CT; Slice index 32; Abdomen 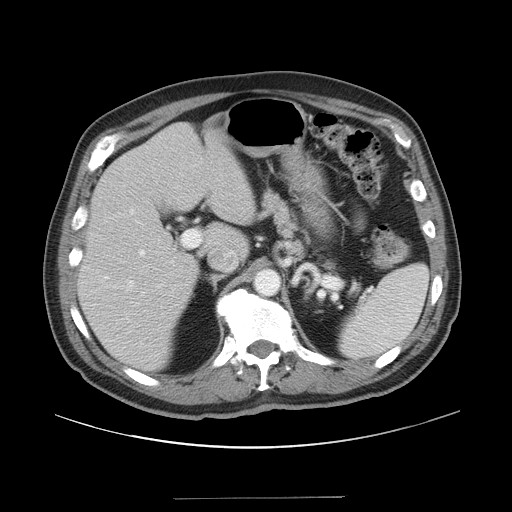

Findings:
• pancreas: region(262, 190, 294, 237)